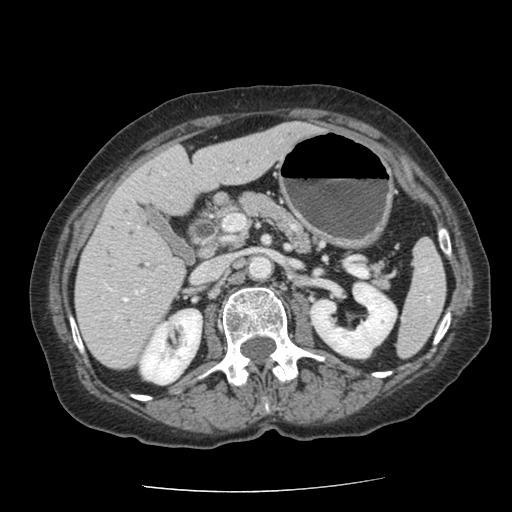 Abdomen | CT scan slice
<segmentation>
  <pancreas>rect(371, 264, 385, 284); rect(216, 192, 312, 252)</pancreas>
</segmentation>